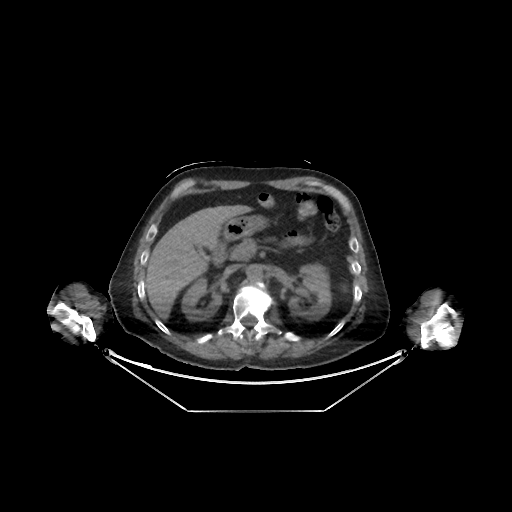

Abdomen, CT image
Liver at [144, 205, 250, 317].
Kidney at [181, 278, 223, 321], [287, 261, 333, 320].